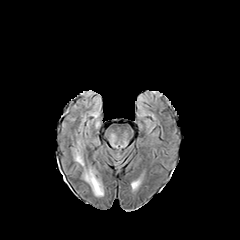
FLAIR MRI.
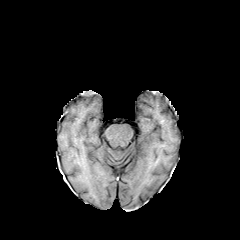
T1-weighted MR.
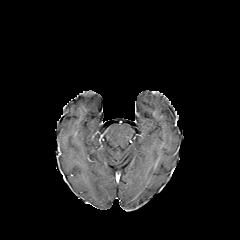
Post-contrast T1-weighted magnetic resonance.
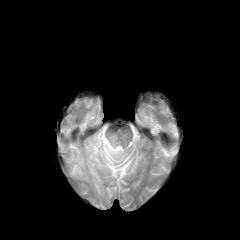
T2-weighted MRI of the same slice.
240x240; Head
edema: l=84, t=172, r=102, b=195